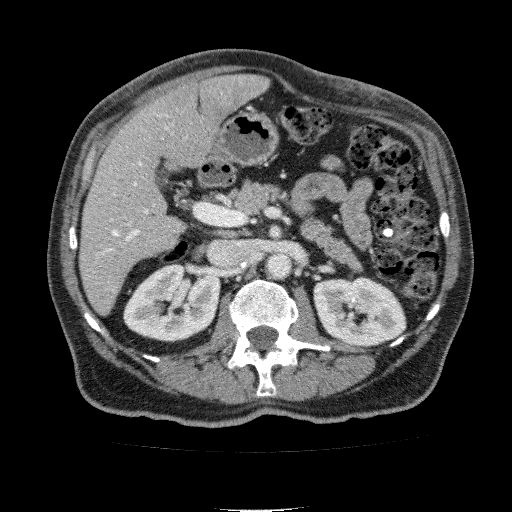
Abdomen; 512x512 px; CT slice
The liver is bounded by [x1=81, y1=75, x2=269, y2=315]. 2 kidney regions are bounded by [x1=314, y1=278, x2=404, y2=345], [x1=124, y1=265, x2=219, y2=339].